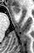

Magnetic resonance. 34x53 px. Medial temporal lobe. <segmentation>
  <anterior_hippocampus>[12,6,19,13]</anterior_hippocampus>
</segmentation>